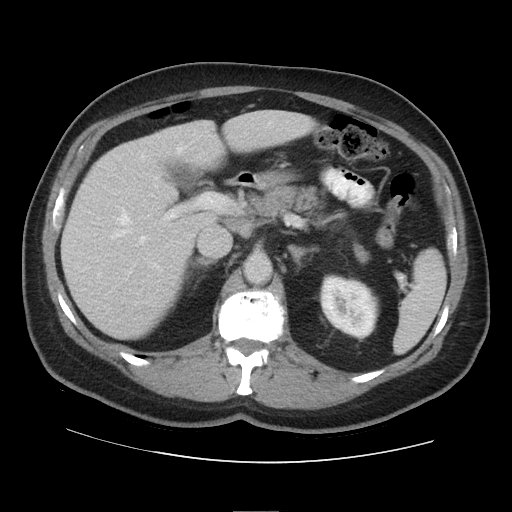

CT. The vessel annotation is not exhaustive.
The hepatic vessel appears at bbox=[163, 207, 179, 220].